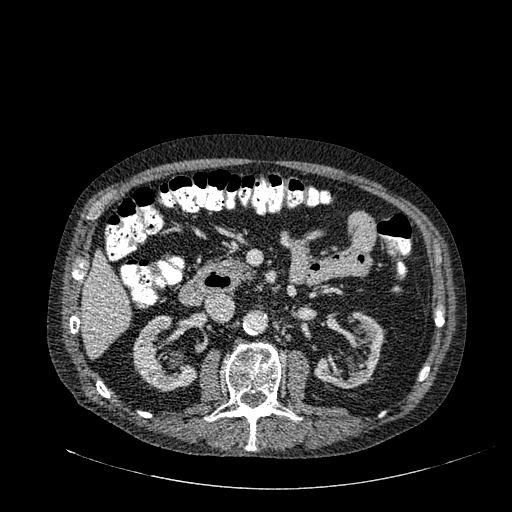 Image size 512x512, Abdomen, CT image
Liver — bbox(82, 250, 130, 359).
Kidney — bbox(133, 315, 196, 391); bbox(314, 312, 384, 388).